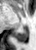

Magnetic resonance; Hippocampus
{"posterior_hippocampus": ["(x1=15, y1=26, x2=27, y2=42)"]}